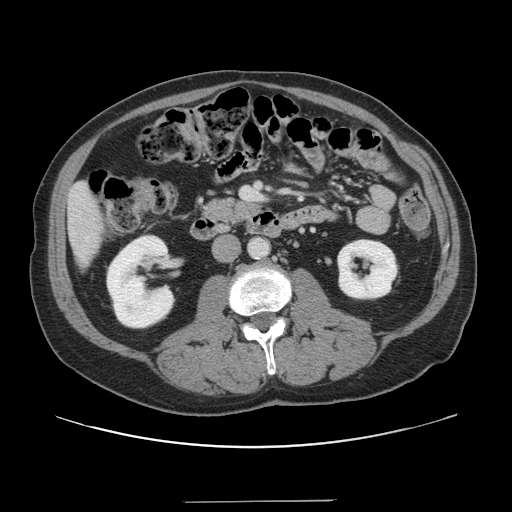

CT image | Abdomen | 512x512 px

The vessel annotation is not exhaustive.
Hepatic vessel at rect(243, 188, 252, 198).